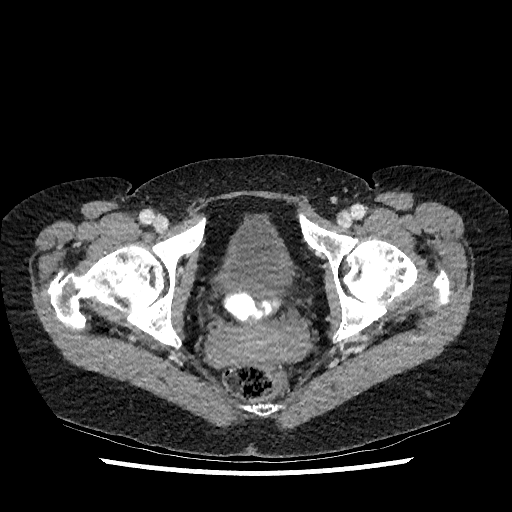 CT slice

Urinary bladder: bounding box region(213, 212, 297, 293).